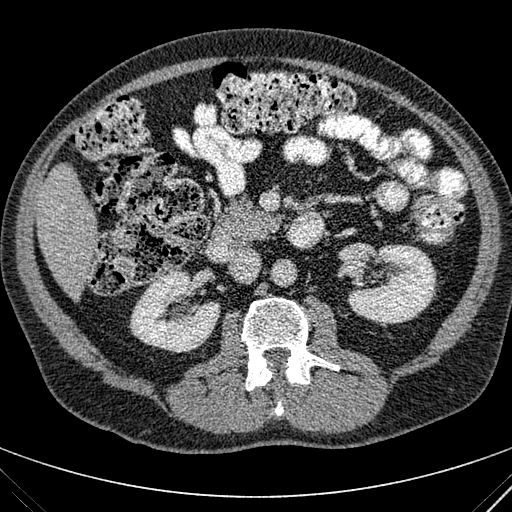
CT image. 512x512. Abdomen.

Liver — bbox=[36, 165, 96, 301].
Kidney — bbox=[341, 243, 435, 324]; bbox=[130, 270, 219, 352].